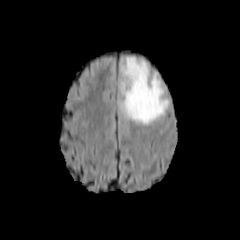
FLAIR magnetic resonance.
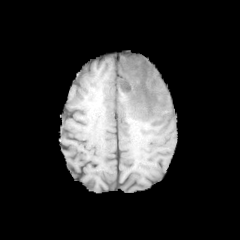
T1-weighted MRI.
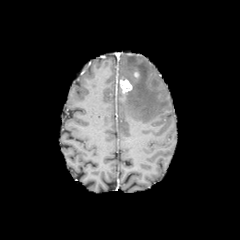
Post-contrast T1-weighted MR image of the same slice.
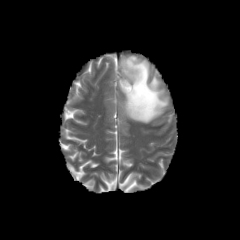
T2-weighted magnetic resonance.
{"non-enhancing_tumor_core": ["box(123, 65, 137, 75)"], "edema": ["box(120, 56, 169, 124)"], "enhancing_tumor": ["box(120, 78, 132, 93)"]}